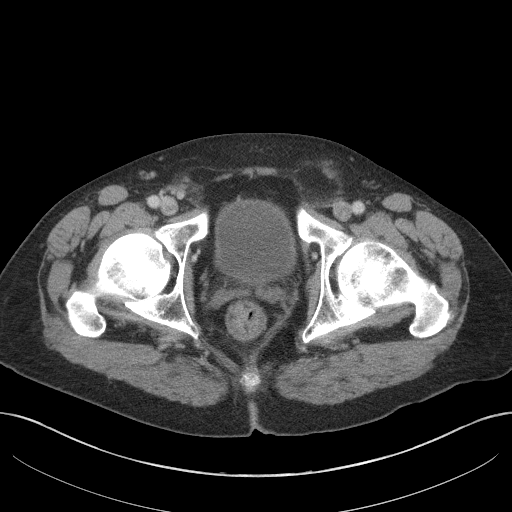

Pelvis; CT

Segmented structures:
- urinary bladder: region(213, 203, 296, 293)